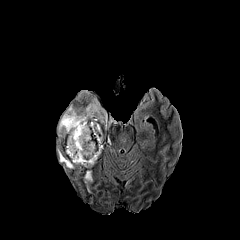
FLAIR magnetic resonance.
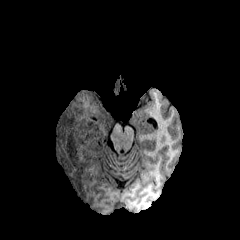
Same slice, T1-weighted magnetic resonance.
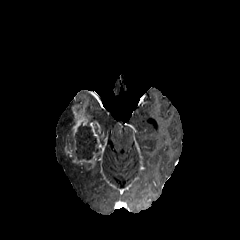
Same slice, post-contrast T1-weighted MR image.
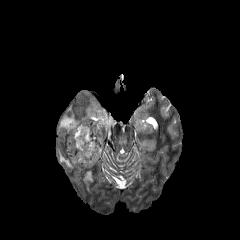
T2-weighted MRI.
Head
enhancing_tumor:
  - rect(64, 95, 104, 170)
edema:
  - rect(86, 97, 106, 123)
  - rect(56, 110, 74, 171)
  - rect(84, 170, 92, 193)
non-enhancing_tumor_core:
  - rect(63, 90, 91, 140)
  - rect(75, 124, 98, 160)